Slice index 101
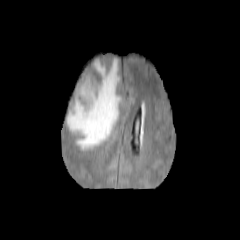
FLAIR magnetic resonance.
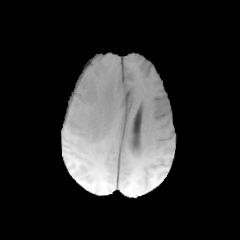
Same slice, T1-weighted MR image.
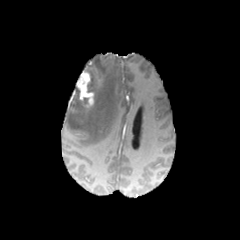
Same slice, post-contrast T1-weighted MR image.
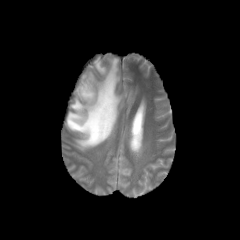
Same slice, T2-weighted magnetic resonance.
enhancing_tumor:
  - 77:70:95:104
edema:
  - 66:57:122:149
non-enhancing_tumor_core:
  - 85:60:103:100
  - 76:87:95:109